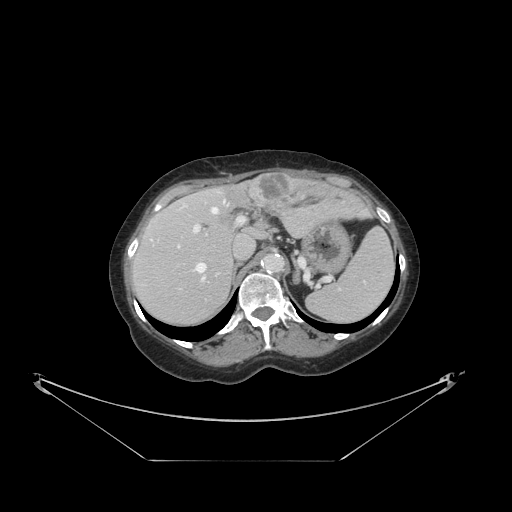

Computed tomography
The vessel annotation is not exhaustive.
<segmentation>
  <liver_tumor>(left=249, top=173, right=295, bottom=206)</liver_tumor>
  <hepatic_vessel>(left=201, top=277, right=204, bottom=281), (left=192, top=224, right=199, bottom=232), (left=234, top=244, right=254, bottom=257), (left=194, top=262, right=205, bottom=273), (left=211, top=208, right=217, bottom=212), (left=178, top=245, right=179, bottom=247), (left=236, top=216, right=246, bottom=224), (left=224, top=200, right=227, bottom=206), (left=183, top=204, right=186, bottom=206)</hepatic_vessel>
</segmentation>